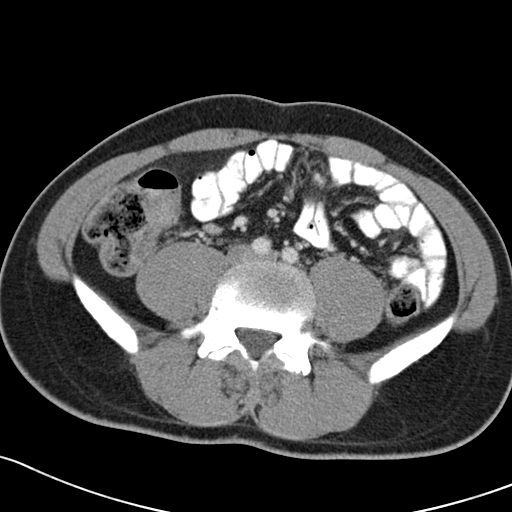
CT

The colon tumor is bounded by region(133, 189, 180, 259).